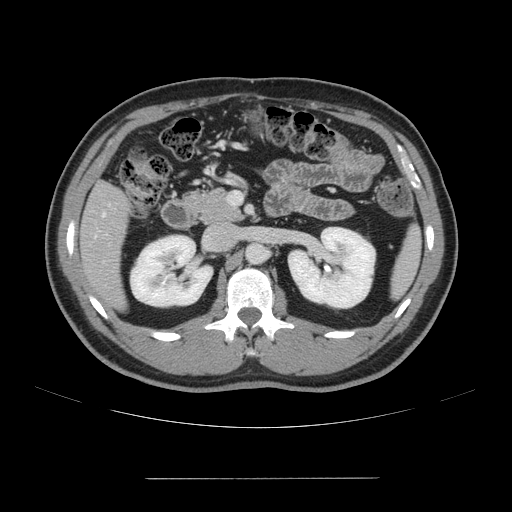
512x512 px; CT slice
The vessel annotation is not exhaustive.
Findings:
- hepatic vessel: 95, 235, 96, 237; 102, 212, 104, 217